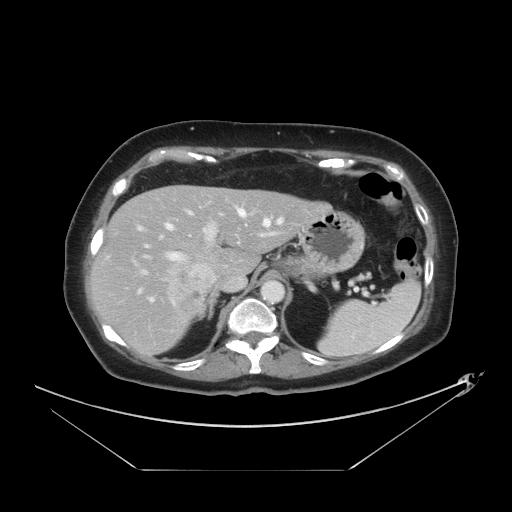 Liver. CT scan slice.

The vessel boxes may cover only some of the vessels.
The liver tumor appears at left=163, top=261, right=219, bottom=310. The top 15 hepatic vessel regions (of 16) are located at left=203, top=225, right=214, bottom=240; left=186, top=210, right=192, bottom=214; left=259, top=232, right=277, bottom=236; left=141, top=270, right=146, bottom=273; left=166, top=252, right=183, bottom=261; left=263, top=218, right=270, bottom=226; left=159, top=235, right=162, bottom=238; left=138, top=289, right=141, bottom=293; left=277, top=218, right=282, bottom=224; left=145, top=244, right=149, bottom=247; left=144, top=256, right=148, bottom=257; left=236, top=207, right=245, bottom=217; left=165, top=223, right=173, bottom=230; left=137, top=226, right=142, bottom=230; left=148, top=297, right=153, bottom=301.